FLAIR MR image.
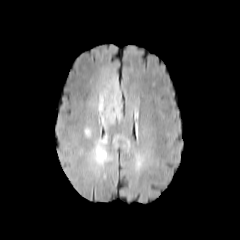
T1-weighted MRI.
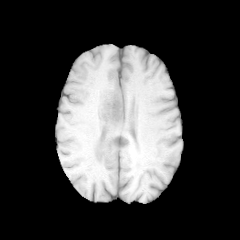
Post-contrast T1-weighted MR.
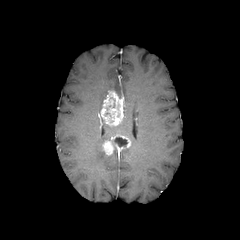
T2-weighted MR.
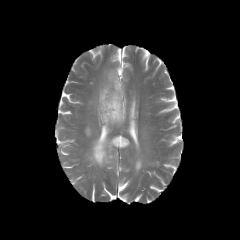
240x240 px
non-enhancing tumor core: [114,137,128,147] | enhancing tumor: [100,90,124,126], [102,134,131,154] | edema: [90,134,112,166], [98,85,121,128]